CT slice | Abdomen

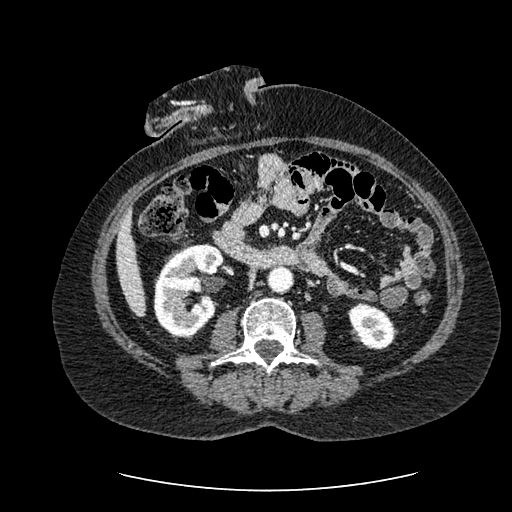
Annotated regions:
- kidney: <bbox>154, 245, 222, 336</bbox>, <bbox>349, 304, 393, 348</bbox>
- liver: <bbox>116, 210, 145, 316</bbox>